FLAIR MR image.
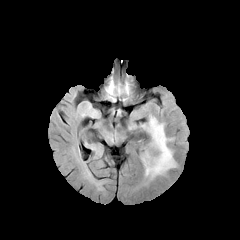
T1-weighted MRI.
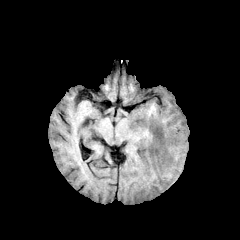
Post-contrast T1-weighted MR image.
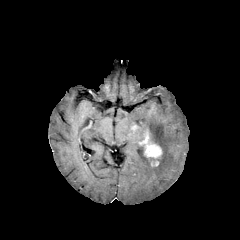
T2-weighted MR.
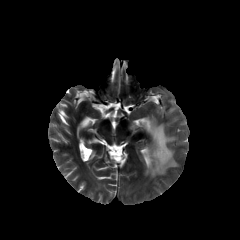
Brain
Edema: l=129, t=114, r=176, b=176.
Enhancing tumor: l=144, t=146, r=161, b=157.